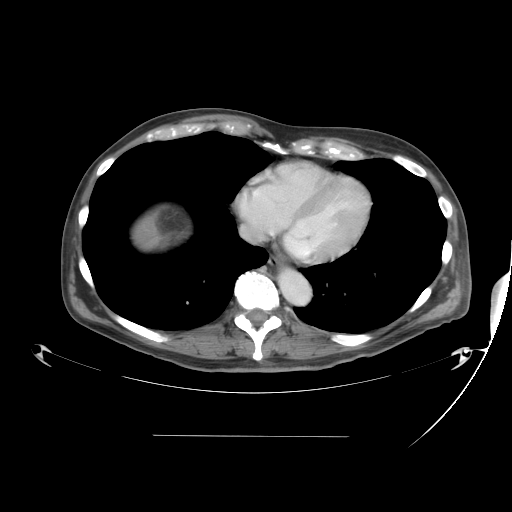

CT
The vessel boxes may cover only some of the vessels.
Liver tumor: (x1=130, y1=218, x2=155, y2=249).